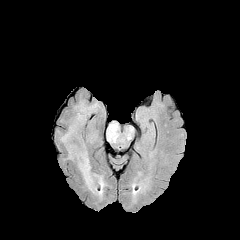
FLAIR magnetic resonance.
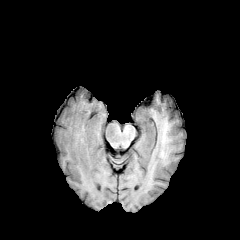
T1-weighted MR image.
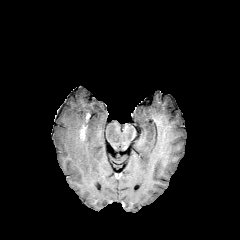
Post-contrast T1-weighted MRI of the same slice.
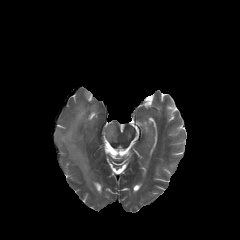
T2-weighted MR image of the same slice.
Enhancing tumor = box=[79, 128, 85, 139].
Edema = box=[60, 125, 105, 199]; box=[106, 123, 113, 139]; box=[76, 105, 94, 122].